FLAIR MR.
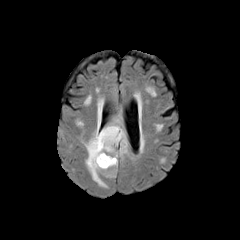
T1-weighted MRI.
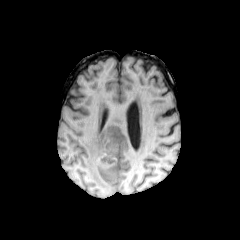
Post-contrast T1-weighted magnetic resonance.
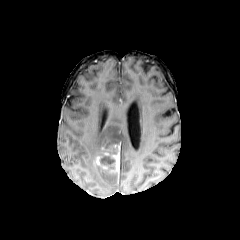
T2-weighted MR image.
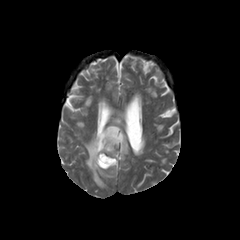
Head.
edema: [81, 104, 128, 187] | non-enhancing tumor core: [97, 143, 119, 169] | enhancing tumor: [93, 142, 120, 175]